Head. Field of view 240 mm wide, 1.00 mm slice spacing. Image size 240x240.
FLAIR MR image.
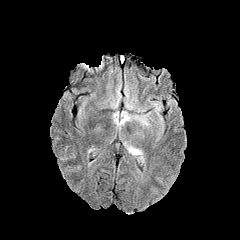
T1-weighted MRI.
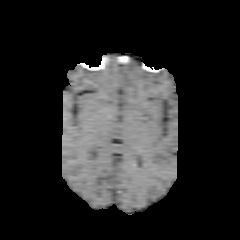
Post-contrast T1-weighted MRI.
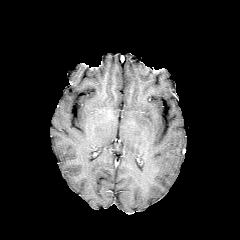
T2-weighted MR image.
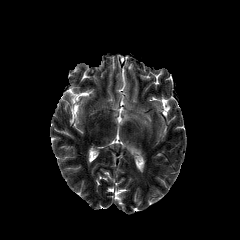
<segmentation>
  <edema>bbox=[123, 141, 145, 162]; bbox=[105, 77, 121, 109]; bbox=[148, 100, 162, 117]; bbox=[112, 73, 153, 132]</edema>
</segmentation>